CT image. Liver. 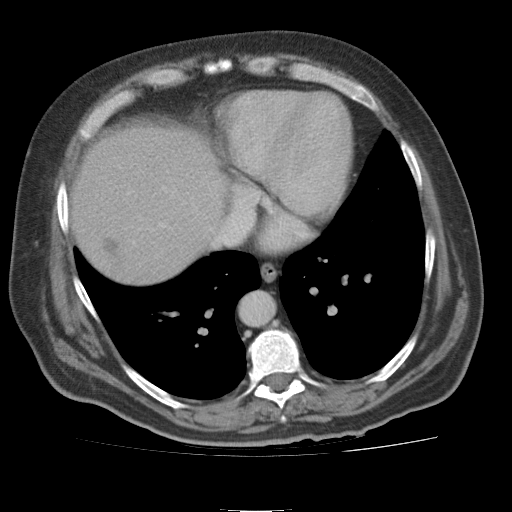
Findings:
* liver: 74, 119, 233, 284
* hepatic lesion: 102, 240, 119, 255